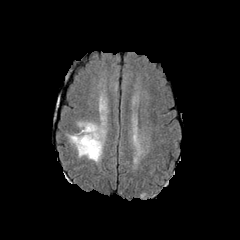
FLAIR magnetic resonance.
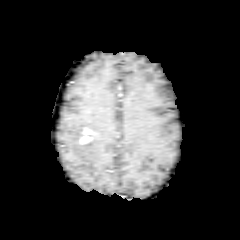
T1-weighted MRI.
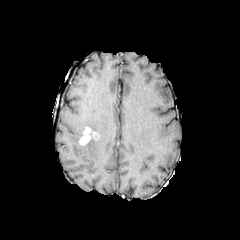
Post-contrast T1-weighted magnetic resonance.
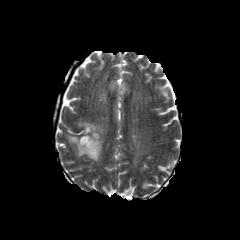
T2-weighted MR of the same slice.
Brain
enhancing tumor: (left=79, top=125, right=98, bottom=146) | edema: (left=69, top=134, right=103, bottom=161), (left=79, top=123, right=98, bottom=132)